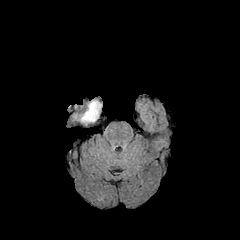
FLAIR MR image.
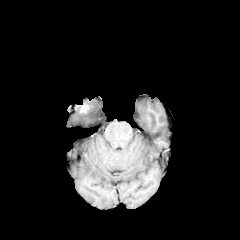
T1-weighted magnetic resonance.
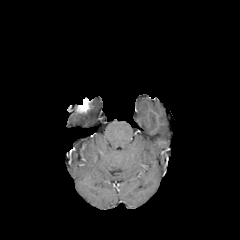
Post-contrast T1-weighted MR image.
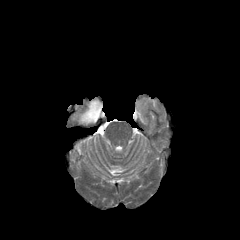
T2-weighted MRI.
240x240
- edema: <box>91,100,100,110</box>, <box>80,111,98,123</box>
- non-enhancing tumor core: <box>85,103,99,117</box>